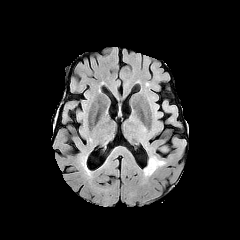
FLAIR MR.
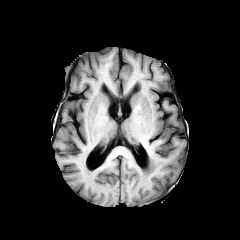
Same slice, T1-weighted MR.
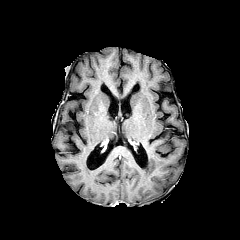
Post-contrast T1-weighted MR image.
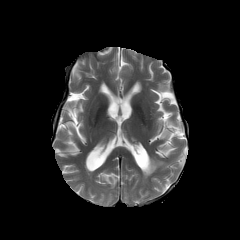
T2-weighted MRI.
Brain
The edema is located at (144,156,165,176).